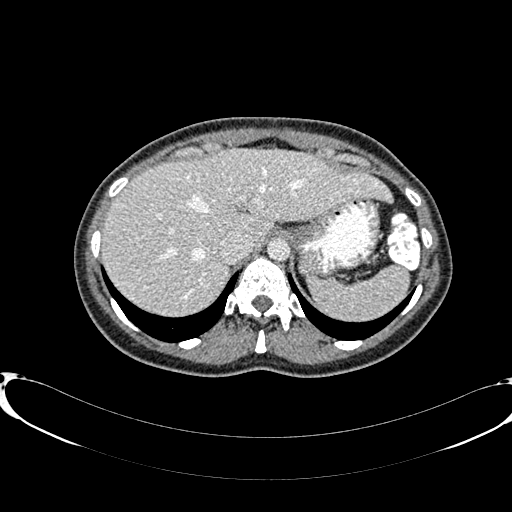 Abdomen. CT scan slice. {"liver": ["box=[102, 149, 392, 315]"]}